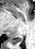
MR
Posterior hippocampus: bounding box rect(11, 36, 23, 44).